FLAIR magnetic resonance.
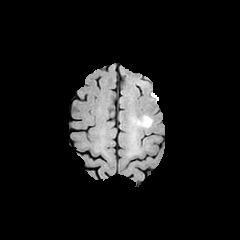
T1-weighted MR.
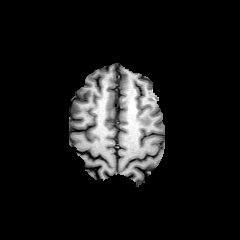
Post-contrast T1-weighted MR.
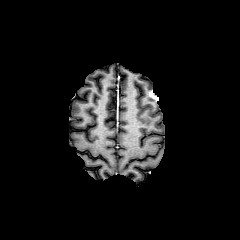
T2-weighted MR image.
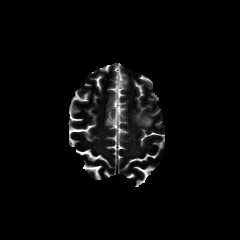
Head
The edema is bounded by <bbox>136, 115, 152, 126</bbox>.